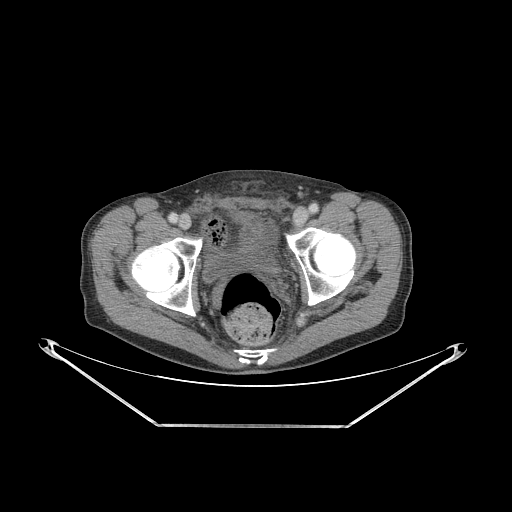
CT image
3 bone regions appear at 286,227,356,305; 132,237,201,315; 235,350,273,365.